Slice 31/98 | Abdomen | Computed tomography
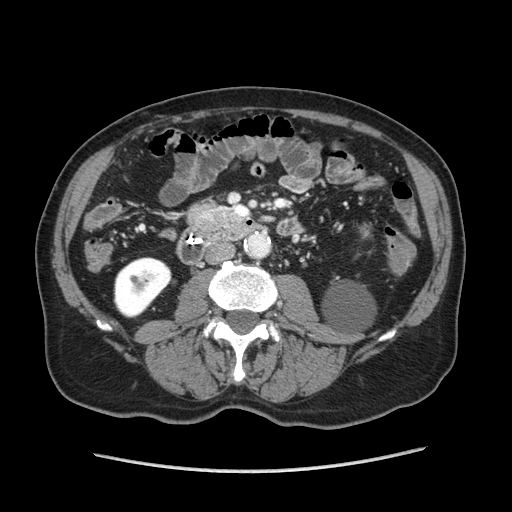

The pancreatic tumor lies within left=222, top=215, right=240, bottom=231. The pancreas lies within left=189, top=204, right=240, bottom=230.